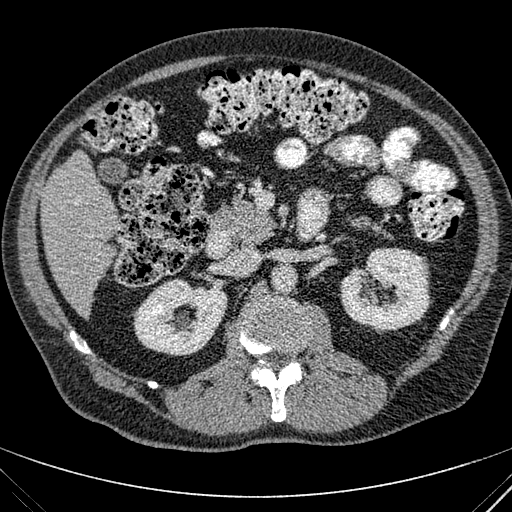 Computed tomography; Abdomen

Annotated regions:
• liver: 41 153 117 317
• kidney: 341 248 429 329, 134 279 227 355